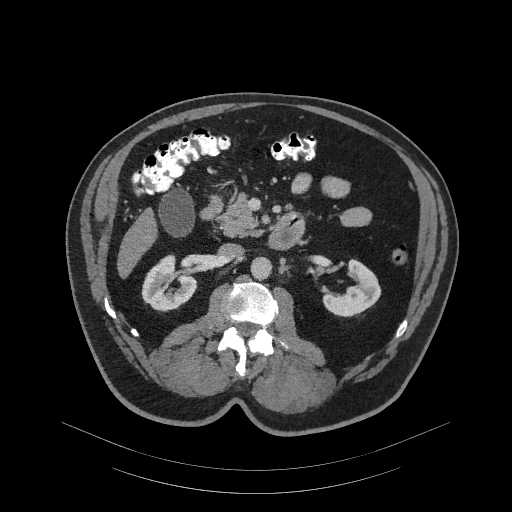

CT slice
pancreas:
  - x1=216, y1=195, x2=256, y2=233